Slice 104/165; Liver; Image size 512x512; CT image
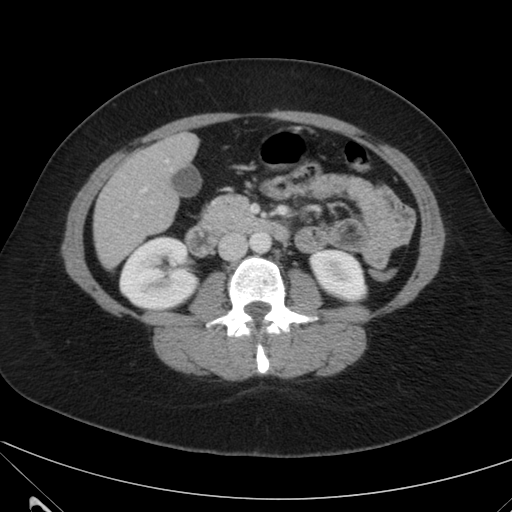 {
  "liver": [
    "(x1=94, y1=132, x2=197, y2=268)"
  ],
  "kidney": [
    "(x1=312, y1=251, x2=364, y2=298)",
    "(x1=121, y1=238, x2=195, y2=308)"
  ]
}